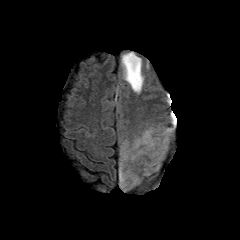
FLAIR MRI.
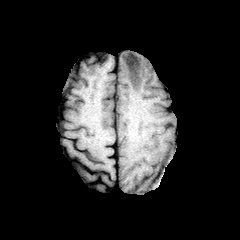
T1-weighted MR image.
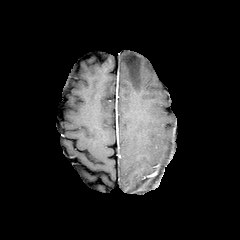
Post-contrast T1-weighted MR.
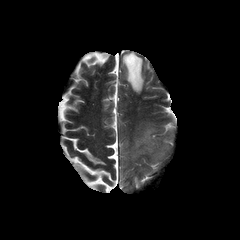
T2-weighted magnetic resonance.
Head
The non-enhancing tumor core is bounded by x1=127 y1=56 x2=140 y2=84. The edema is at x1=120 y1=52 x2=146 y2=93.